Slice index 18 | CT image 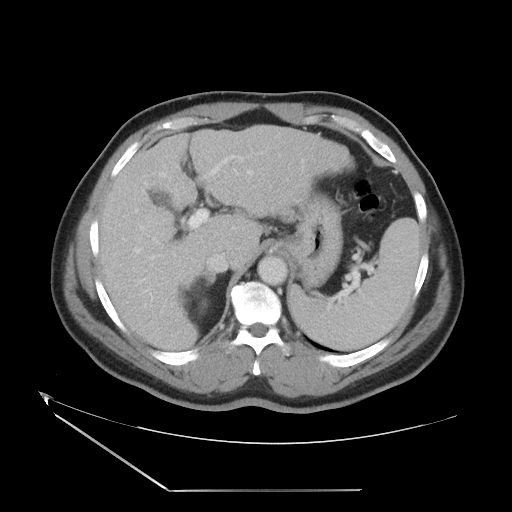
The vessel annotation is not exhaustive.
14 hepatic vessel regions appear at (x1=209, y1=155, x2=242, y2=174), (x1=189, y1=210, x2=207, y2=227), (x1=153, y1=237, x2=158, y2=243), (x1=134, y1=247, x2=141, y2=252), (x1=135, y1=209, x2=137, y2=211), (x1=144, y1=289, x2=149, y2=292), (x1=151, y1=256, x2=154, y2=259), (x1=140, y1=226, x2=144, y2=228), (x1=142, y1=189, x2=144, y2=193), (x1=172, y1=252, x2=175, y2=255), (x1=207, y1=254, x2=226, y2=269), (x1=247, y1=170, x2=252, y2=175), (x1=122, y1=238, x2=125, y2=240), (x1=235, y1=170, x2=238, y2=175).